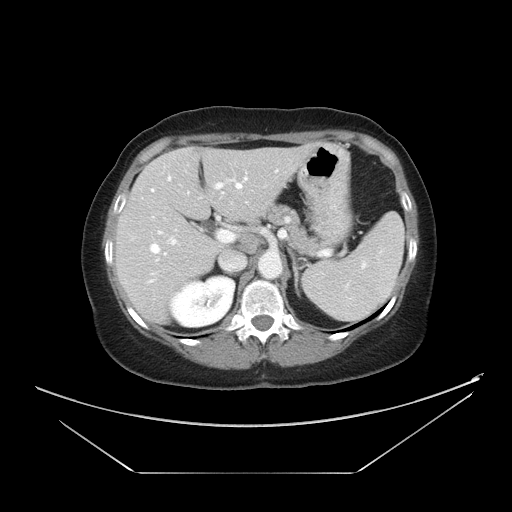 512x512 px. CT slice.

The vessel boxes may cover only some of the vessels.
The principal 15 hepatic vessel regions (of 16) appear at bbox=[220, 257, 245, 269]; bbox=[220, 231, 232, 240]; bbox=[150, 244, 159, 252]; bbox=[165, 253, 166, 255]; bbox=[216, 183, 222, 188]; bbox=[187, 191, 188, 193]; bbox=[151, 189, 153, 191]; bbox=[168, 176, 170, 179]; bbox=[158, 231, 161, 233]; bbox=[228, 179, 233, 181]; bbox=[275, 169, 277, 171]; bbox=[244, 177, 247, 179]; bbox=[148, 280, 154, 282]; bbox=[235, 183, 241, 188]; bbox=[168, 237, 175, 244]. The liver tumor is located at bbox=[221, 183, 235, 191].